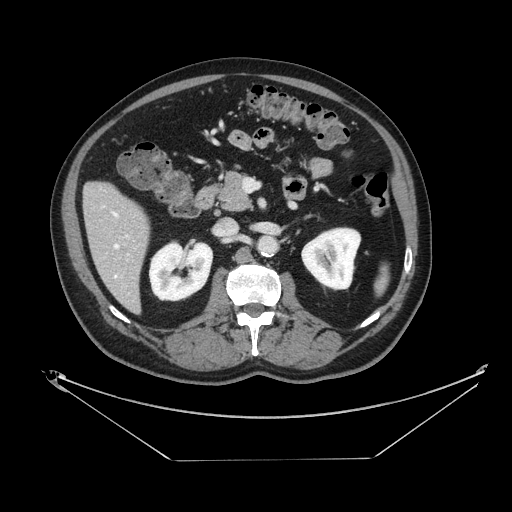 CT scan slice; 512x512

pancreas:
  - 220,172,250,210